CT | Slice 63 of 103

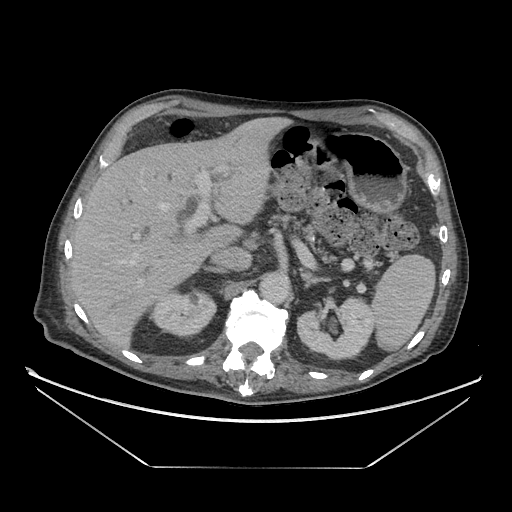

The pancreas is bounded by <bbox>269, 214, 335, 262</bbox>.